Abdomen | CT scan slice

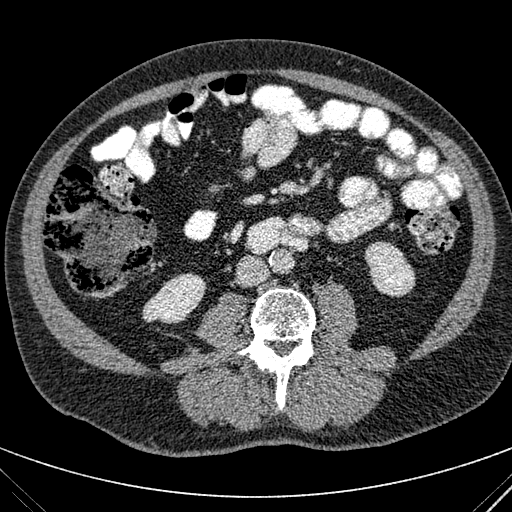 kidney: [143, 274, 205, 323], [365, 242, 414, 296]